Liver | Image size 512x512 | CT
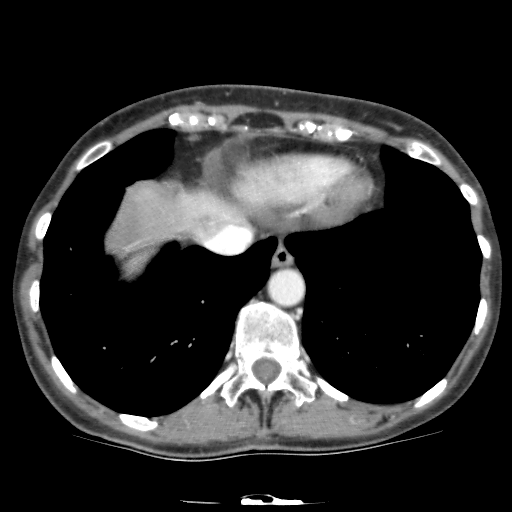
Segmented structures:
- liver lesion: 194:213:216:232
- liver: 112:182:249:253